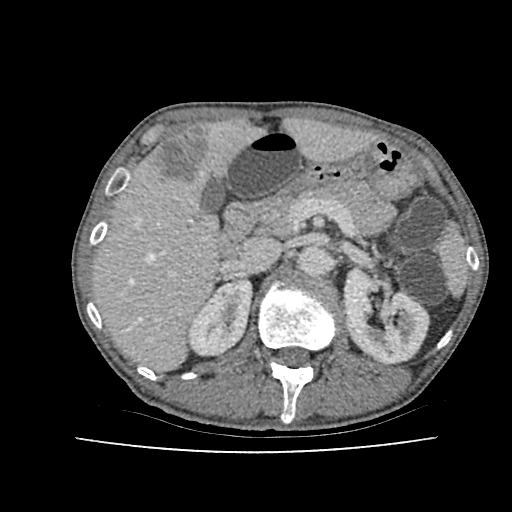

CT scan slice. kidney:
  - rect(345, 270, 427, 362)
  - rect(190, 281, 251, 354)
liver:
  - rect(94, 121, 258, 367)
  - rect(286, 120, 369, 159)
liver_lesion:
  - rect(156, 124, 214, 183)